CT slice | Liver

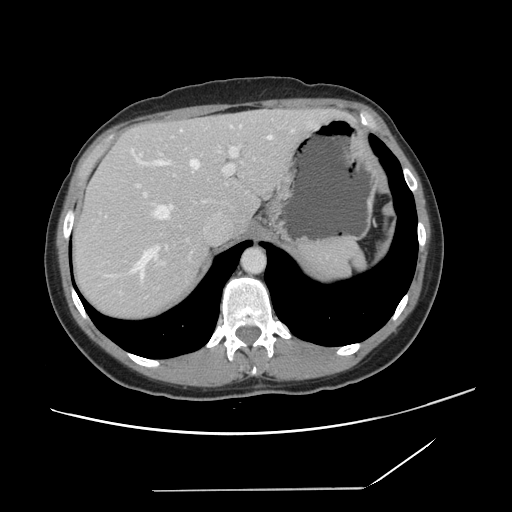

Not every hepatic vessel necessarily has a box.
The largest 15 hepatic vessel regions (of 16) are bounded by (left=240, top=125, right=241, bottom=127), (left=131, top=149, right=145, bottom=164), (left=291, top=130, right=293, bottom=131), (left=223, top=165, right=233, bottom=174), (left=136, top=184, right=140, bottom=186), (left=190, top=159, right=199, bottom=168), (left=129, top=245, right=159, bottom=281), (left=105, top=275, right=109, bottom=275), (left=154, top=160, right=169, bottom=164), (left=230, top=126, right=232, bottom=127), (left=157, top=261, right=164, bottom=265), (left=267, top=136, right=271, bottom=138), (left=229, top=147, right=238, bottom=156), (left=153, top=205, right=171, bottom=218), (left=144, top=193, right=146, bottom=195).